FLAIR magnetic resonance.
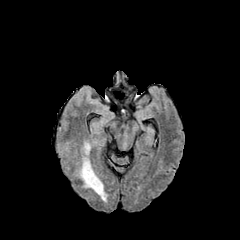
T1-weighted MR.
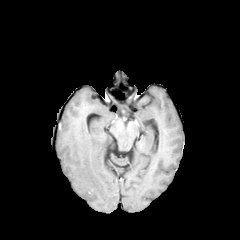
Post-contrast T1-weighted MR.
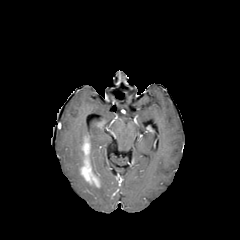
T2-weighted MR image.
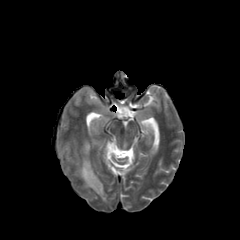
Brain, Image size 240x240
Annotated regions:
- enhancing tumor: (81, 136, 99, 187)
- edema: (77, 151, 108, 202)